Computed tomography | Abdomen
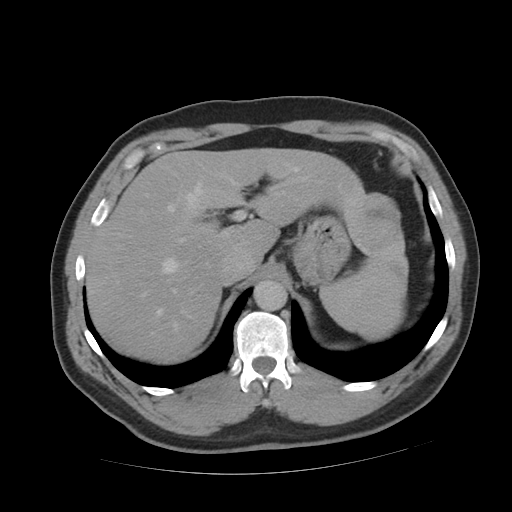
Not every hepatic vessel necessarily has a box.
Liver tumor = 350, 197, 400, 252.
Hepatic vessel = 286, 176, 302, 183; 291, 166, 300, 172; 162, 258, 180, 274; 157, 310, 161, 314; 180, 238, 184, 240; 232, 181, 234, 183; 187, 182, 201, 206; 168, 205, 174, 211; 174, 324, 176, 327.